FLAIR MR.
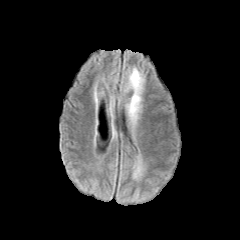
T1-weighted MRI.
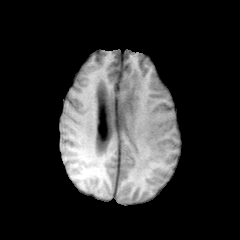
Post-contrast T1-weighted MR image.
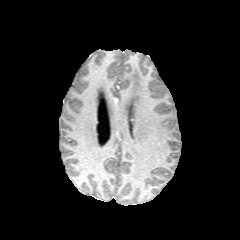
T2-weighted MR.
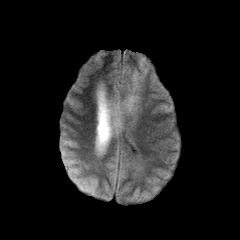
Head
Edema: x1=123, y1=68, x2=144, y2=123; x1=133, y1=160, x2=142, y2=178.